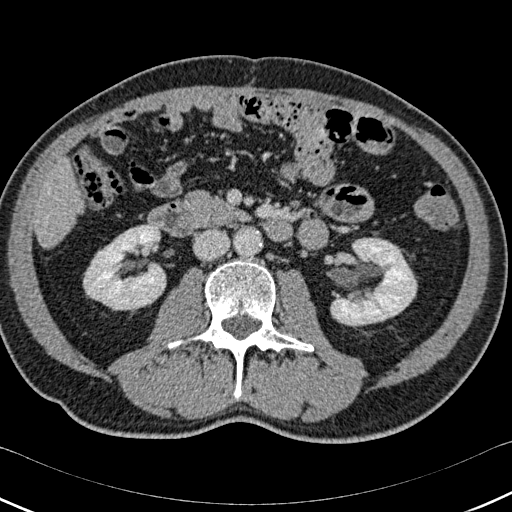 CT slice. Image size 512x512.

Liver at x1=35, y1=161, x2=84, y2=247.
Kidney at x1=331, y1=238, x2=416, y2=324; x1=84, y1=225, x2=165, y2=309.
Bone at x1=188, y1=261, x2=313, y2=398; x1=168, y1=340, x2=184, y2=348.